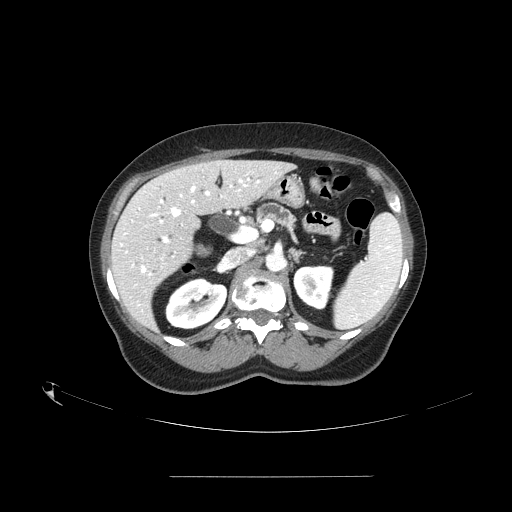
CT image.

Pancreas — x1=256, y1=203, x2=296, y2=231.